CT; Field of view 330x330 mm; Abdomen; Slice 377 of 630 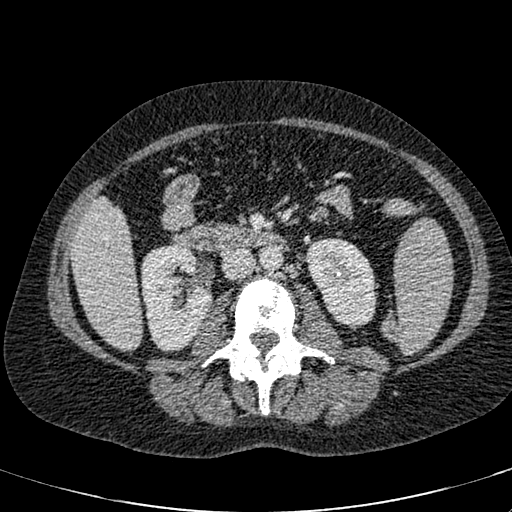

2 kidney regions are located at [306,239,375,325], [142,244,211,350]. The liver is bounded by [72,197,141,350].